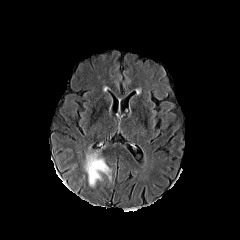
FLAIR MR.
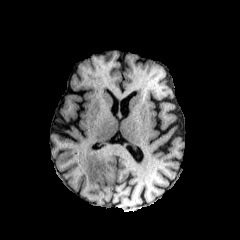
T1-weighted MR.
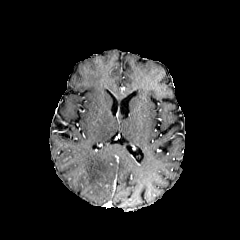
Post-contrast T1-weighted MR image.
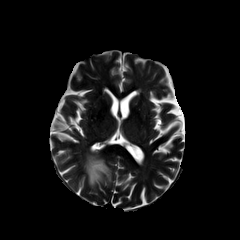
T2-weighted MR of the same slice.
Image size 240x240, Head
edema: [x1=84, y1=151, x2=109, y2=187]